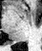
42x51 px; Medial temporal lobe; MR image

Segmented structures:
- posterior hippocampus: region(6, 42, 12, 43)